CT 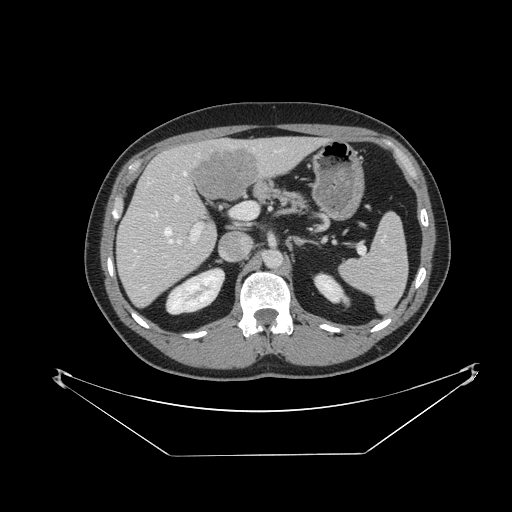 spleen:
  - region(340, 214, 406, 311)